FLAIR MR image.
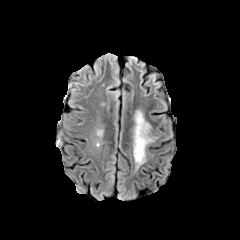
T1-weighted MRI.
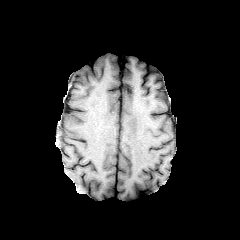
Post-contrast T1-weighted magnetic resonance.
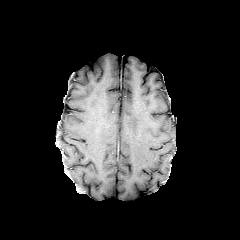
T2-weighted MR image.
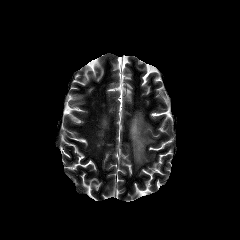
Brain
Segmented structures:
- edema: {"x1": 132, "y1": 112, "x2": 153, "y2": 168}